CT. 512x512 px.
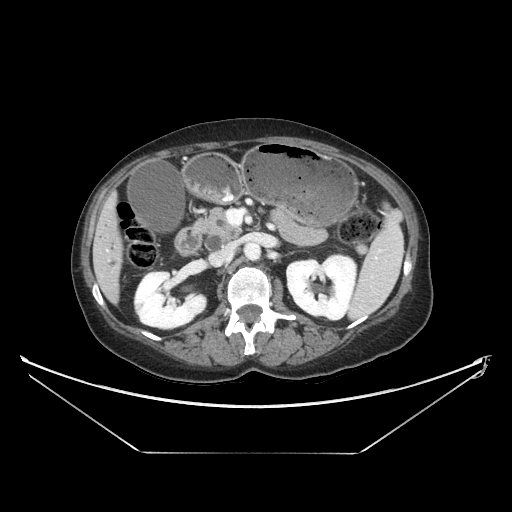

The pancreas is bounded by bbox=[196, 209, 239, 238].